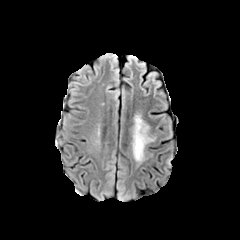
FLAIR MR image.
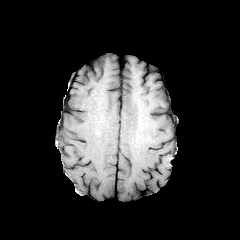
Same slice, T1-weighted MRI.
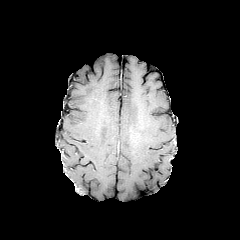
Post-contrast T1-weighted MR image.
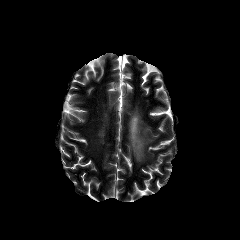
T2-weighted MR image.
Head
- edema: <box>131,116,153,161</box>